CT | Abdomen | Slice 29/127 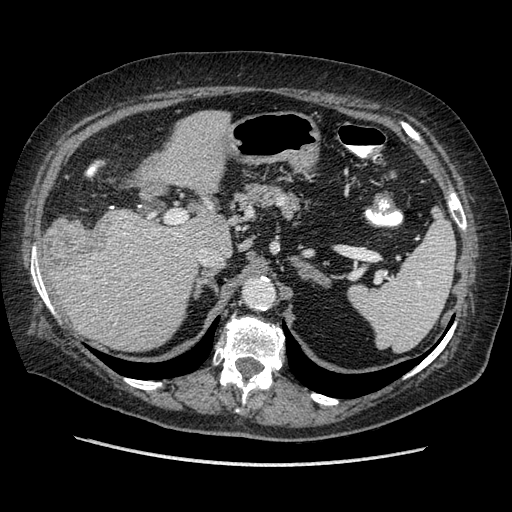

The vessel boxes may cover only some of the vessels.
Findings:
• liver tumor: 48,218,123,267